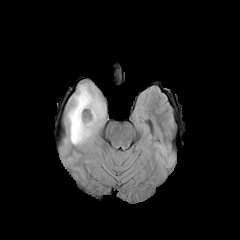
FLAIR MR image.
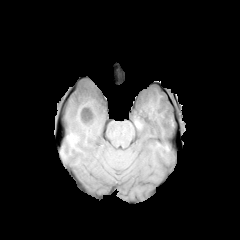
T1-weighted MR.
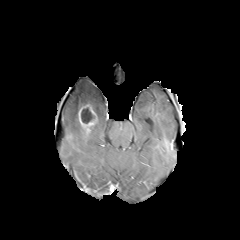
Post-contrast T1-weighted magnetic resonance of the same slice.
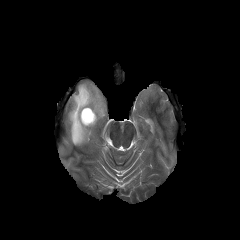
Same slice, T2-weighted MRI.
240x240; Brain
The non-enhancing tumor core lies within bbox=[81, 104, 99, 123]. The enhancing tumor is bounded by bbox=[78, 108, 97, 137]. The edema appears at bbox=[65, 82, 106, 145].